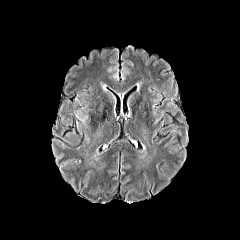
FLAIR MRI.
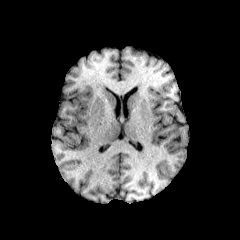
T1-weighted MR.
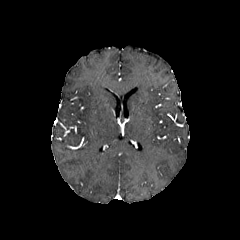
Post-contrast T1-weighted magnetic resonance.
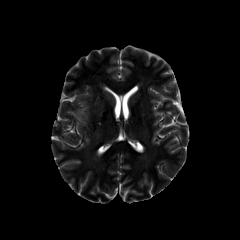
T2-weighted magnetic resonance of the same slice.
240x240; Brain
Edema — 75,110,87,122.